FLAIR magnetic resonance.
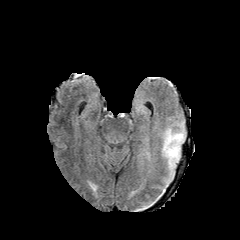
T1-weighted MR.
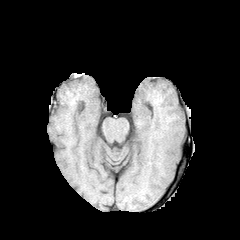
Post-contrast T1-weighted MRI.
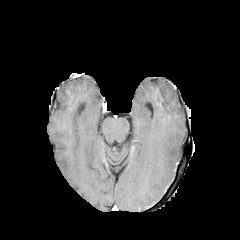
T2-weighted MRI.
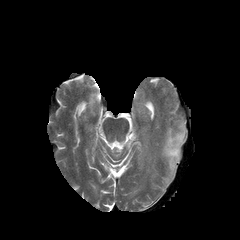
The edema is located at x1=164 y1=132 x2=183 y2=171.